Computed tomography

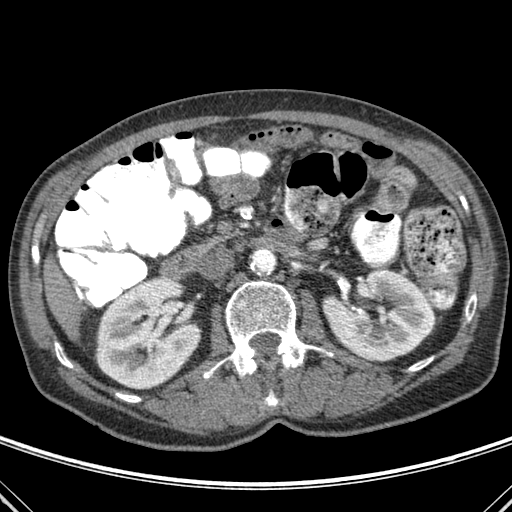
Kidney: bounding box l=324, t=270, r=434, b=360; l=178, t=305, r=192, b=320; l=97, t=278, r=199, b=388.
Liver: bounding box l=44, t=254, r=80, b=337.
Bone: bounding box l=116, t=393, r=140, b=402; l=203, t=281, r=323, b=378; l=465, t=294, r=476, b=321; l=266, t=391, r=277, b=405; l=408, t=357, r=432, b=371; l=338, t=278, r=349, b=298; l=55, t=342, r=72, b=367; l=241, t=207, r=252, b=219; l=32, t=246, r=39, b=264.